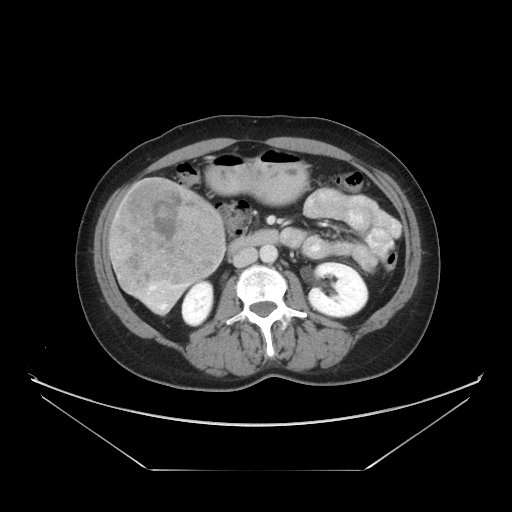
CT image; Abdomen
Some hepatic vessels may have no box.
• liver tumor: rect(112, 178, 223, 292)